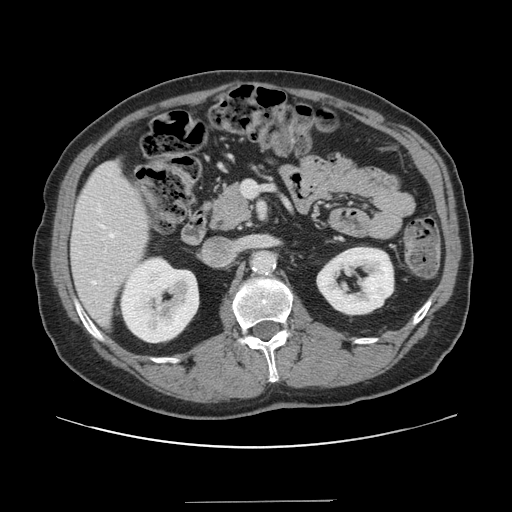

Image size 512x512, CT slice

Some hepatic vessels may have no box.
Hepatic vessel: (x1=92, y1=281, x2=96, y2=283), (x1=104, y1=250, x2=105, y2=251), (x1=109, y1=233, x2=113, y2=237), (x1=242, y1=181, x2=257, y2=196).